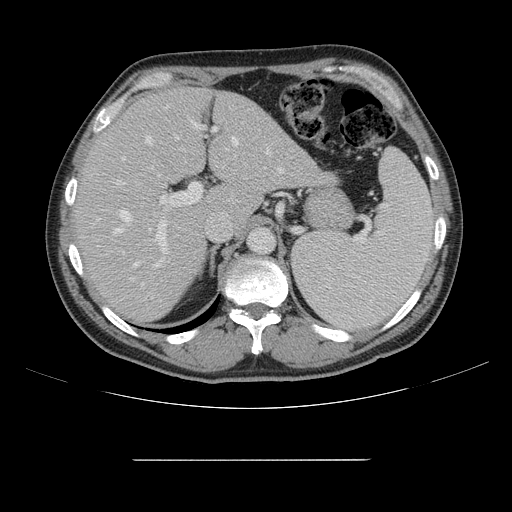 Liver; CT slice

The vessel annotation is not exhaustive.
The principal 15 hepatic vessel regions (of 20) appear at l=113, t=228, r=122, b=233; l=96, t=218, r=98, b=220; l=189, t=119, r=204, b=129; l=153, t=260, r=161, b=266; l=155, t=221, r=166, b=251; l=133, t=263, r=137, b=266; l=115, t=180, r=123, b=183; l=213, t=127, r=217, b=131; l=279, t=168, r=283, b=172; l=120, t=210, r=130, b=221; l=266, t=148, r=268, b=153; l=170, t=182, r=202, b=205; l=232, t=137, r=237, b=144; l=160, t=193, r=167, b=203; l=141, t=283, r=143, b=286.